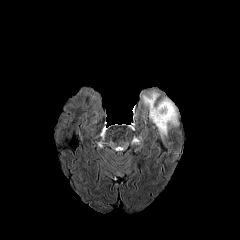
FLAIR MR.
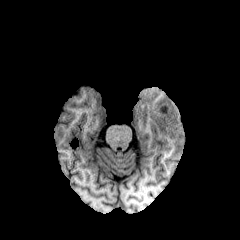
T1-weighted MR.
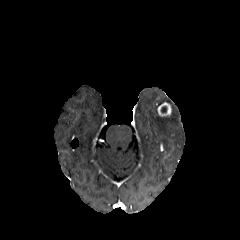
Post-contrast T1-weighted MRI.
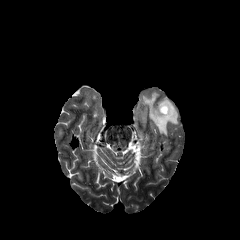
Same slice, T2-weighted MR.
Image size 240x240.
Edema: bounding box box(142, 91, 178, 139).
Enhancing tumor: bounding box box(157, 102, 171, 116).